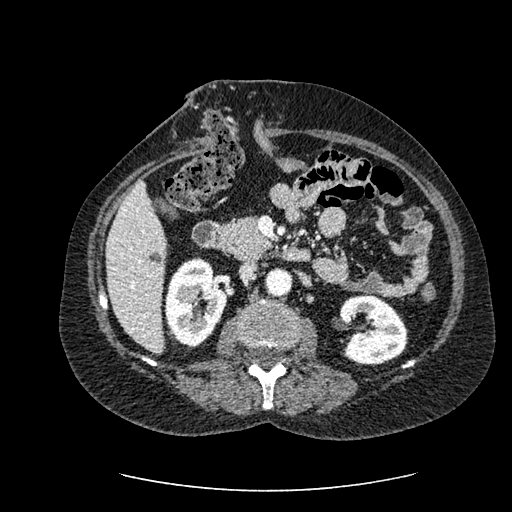 CT slice
The liver lesion is located at <box>149,253,163,264</box>. The liver is located at <box>106,178,166,353</box>. 2 kidney regions appear at <box>166,259,226,345</box>, <box>340,296,406,363</box>.